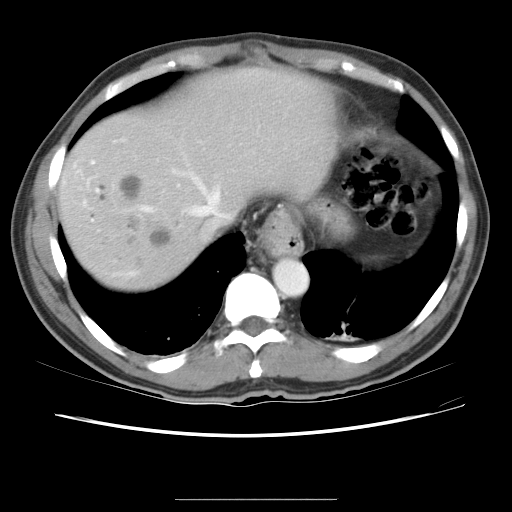

Liver, CT scan slice

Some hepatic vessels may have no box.
{"liver_tumor": ["bbox=[122, 212, 142, 247]", "bbox=[147, 227, 174, 249]", "bbox=[116, 170, 144, 202]"], "hepatic_vessel": ["bbox=[172, 169, 231, 237]", "bbox=[114, 138, 125, 142]", "bbox=[199, 141, 200, 142]", "bbox=[91, 160, 93, 162]", "bbox=[139, 205, 153, 211]"]}